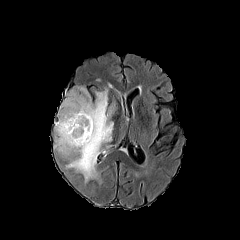
FLAIR MRI.
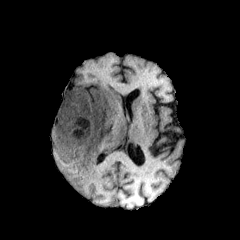
Same slice, T1-weighted MR image.
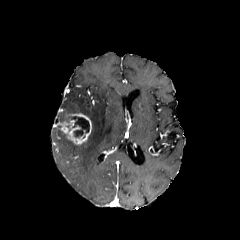
Same slice, post-contrast T1-weighted MR image.
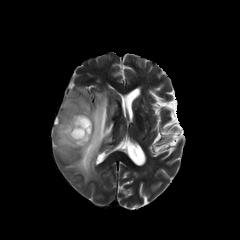
T2-weighted magnetic resonance.
Brain.
Segmented structures:
* edema: rect(53, 84, 114, 183)
* non-enhancing tumor core: rect(71, 116, 89, 136)
* enhancing tumor: rect(53, 112, 92, 145)